Pelvis; CT slice; Slice index 100

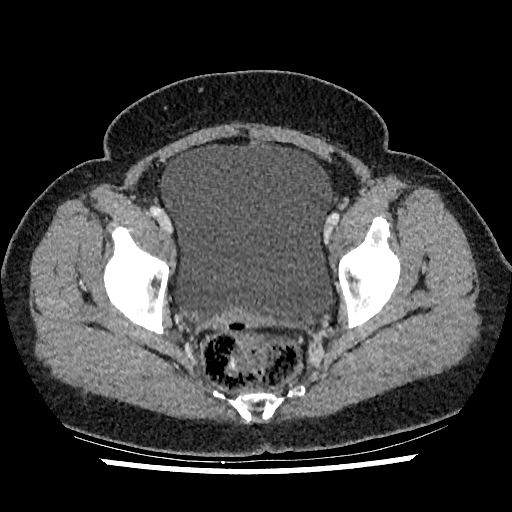

Annotated regions:
* urinary bladder: (161,142,332,329)